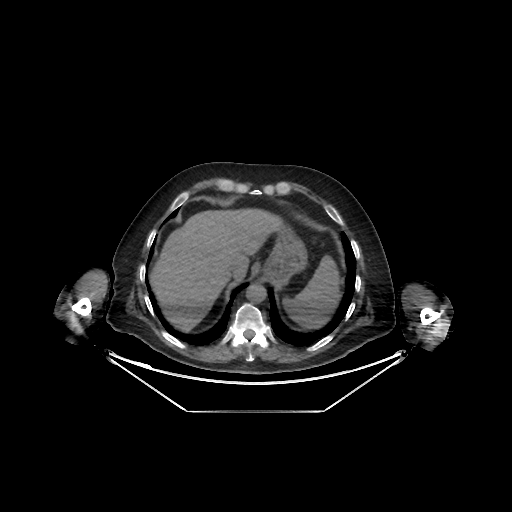

CT image
The liver is bounded by bbox(150, 209, 277, 332).